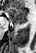 Magnetic resonance. <segmentation>
  <anterior_hippocampus>(left=7, top=7, right=27, bottom=22)</anterior_hippocampus>
  <posterior_hippocampus>(left=18, top=23, right=24, bottom=24)</posterior_hippocampus>
</segmentation>